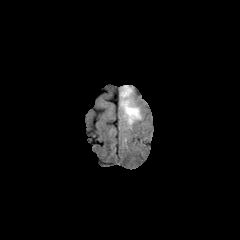
FLAIR MRI.
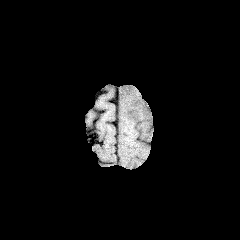
T1-weighted MRI.
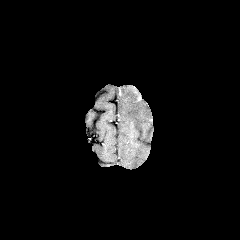
Post-contrast T1-weighted MR image.
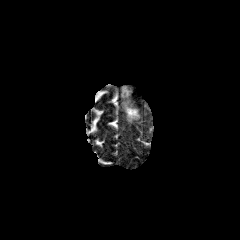
Same slice, T2-weighted MR.
Image size 240x240; Brain
<segmentation>
  <edema>(119,87,141,124)</edema>
</segmentation>